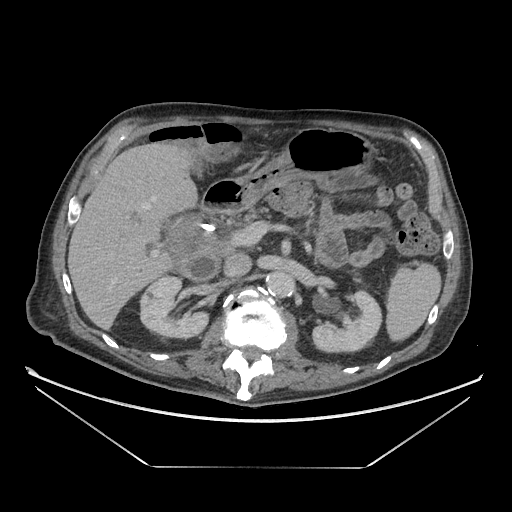 Computed tomography | 512x512
pancreas:
  - (left=245, top=208, right=267, bottom=222)